240x240 px, Head
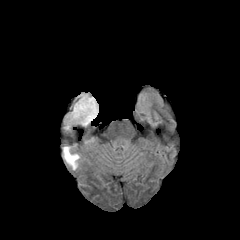
FLAIR magnetic resonance.
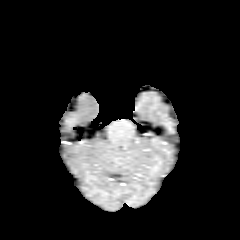
T1-weighted magnetic resonance of the same slice.
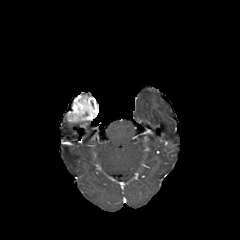
Post-contrast T1-weighted MR.
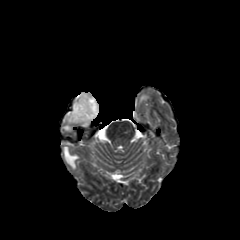
Same slice, T2-weighted MRI.
Segmented structures:
• enhancing tumor: rect(66, 93, 98, 125)
• edema: rect(63, 147, 79, 169)